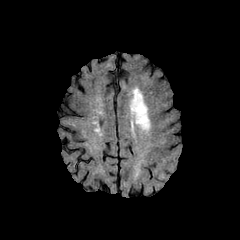
FLAIR MRI.
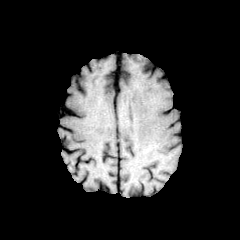
Same slice, T1-weighted magnetic resonance.
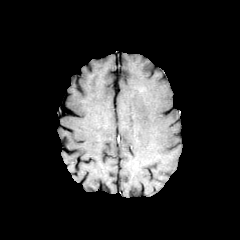
Post-contrast T1-weighted MR image.
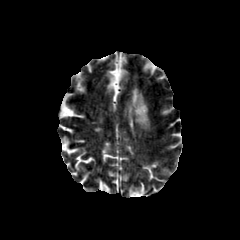
T2-weighted MR.
{"edema": ["x1=129, y1=88, x2=150, y2=130"]}